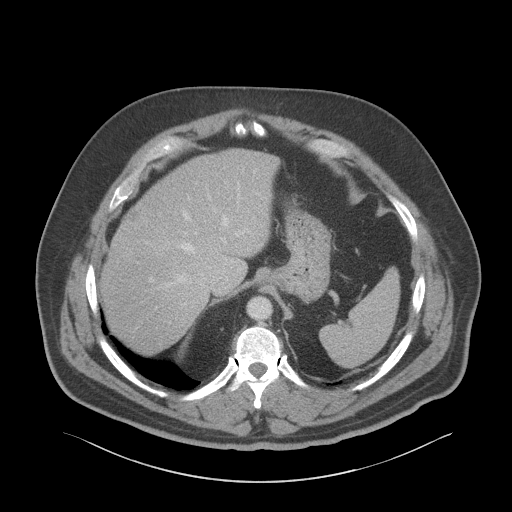
CT

The focal liver lesion lies within box(128, 209, 140, 221). The liver is at box(101, 150, 277, 352).